CT slice; 512x512 px

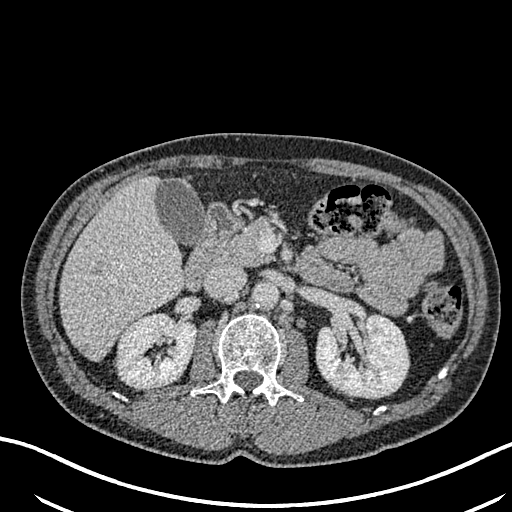
2 focal liver lesion regions are located at box=[76, 343, 91, 354]; box=[90, 260, 104, 275]. The liver is at box=[61, 177, 183, 359]. 2 kidney regions are located at box=[317, 311, 408, 396]; box=[118, 314, 195, 387].